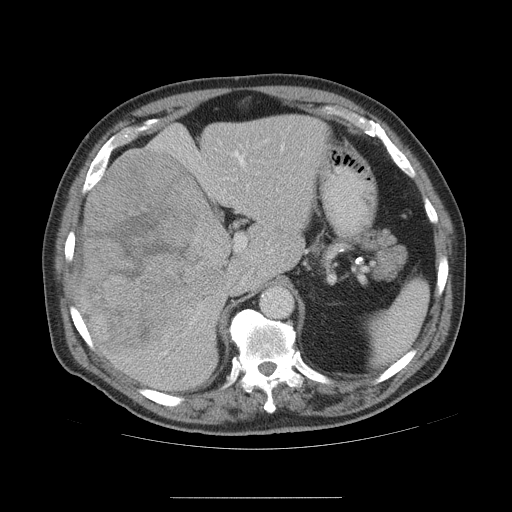

Abdomen | CT image | 512x512
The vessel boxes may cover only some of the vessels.
Annotated regions:
• liver tumor: 75, 150, 222, 352
• hepatic vessel: 161, 351, 166, 354; 247, 142, 247, 146; 221, 191, 225, 193; 234, 234, 246, 250; 281, 144, 284, 150; 232, 150, 244, 165; 233, 178, 236, 181; 247, 184, 248, 186; 266, 249, 272, 252